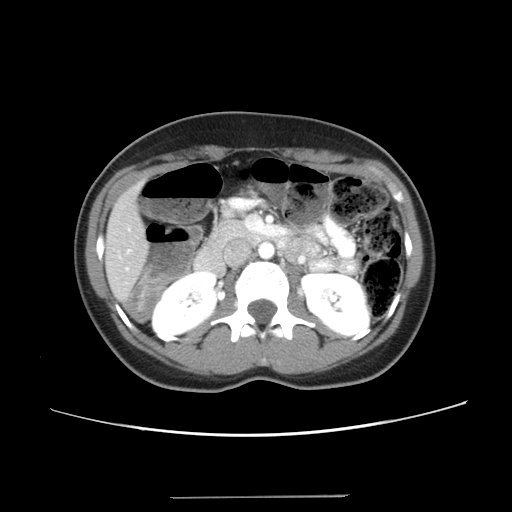 Abdomen, Computed tomography

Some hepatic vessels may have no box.
Segmented structures:
* hepatic vessel: 128,250,130,252; 126,268,128,270